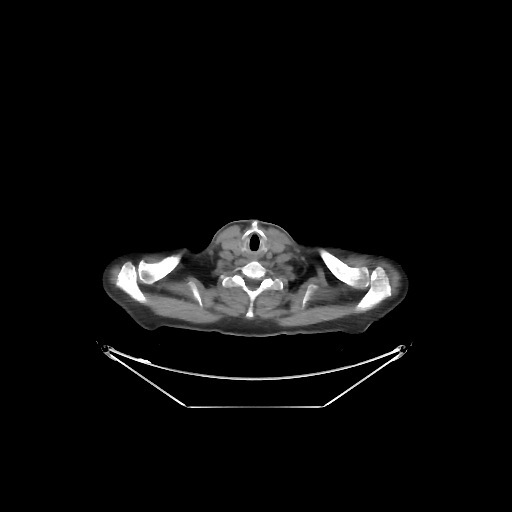 Thorax | CT
3 bone regions are located at rect(321, 251, 390, 310); rect(117, 256, 179, 302); rect(221, 261, 282, 316). The lung is located at rect(250, 235, 259, 250).